Liver | Computed tomography | Slice 576/654 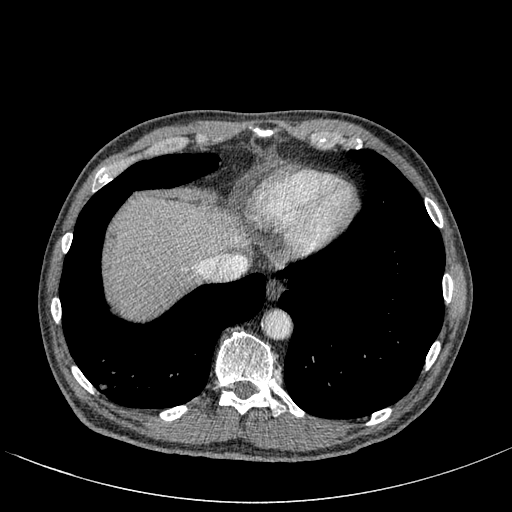

The liver is at [x1=104, y1=196, x2=244, y2=317].